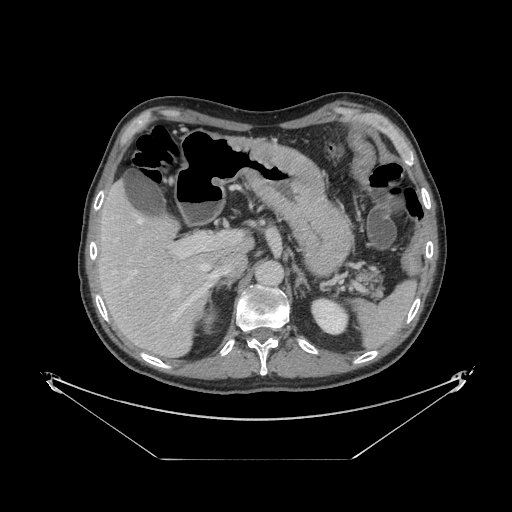

CT slice
Pancreas — [x1=356, y1=268, x2=384, y2=299].